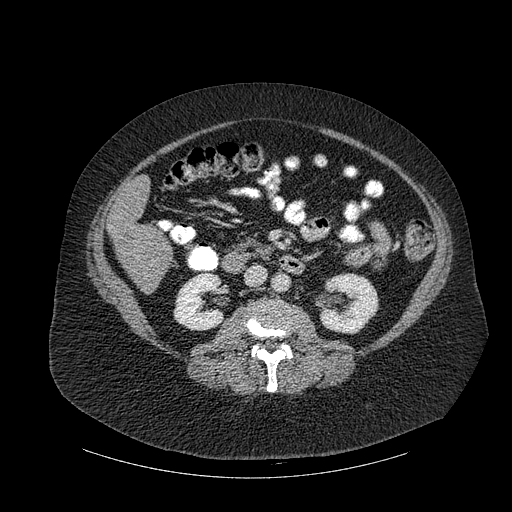 Computed tomography, Liver

Segmented structures:
• bone: l=246, t=301, r=296, b=337; l=251, t=344, r=292, b=391
• liver: l=108, t=174, r=172, b=294
• kidney: l=321, t=274, r=377, b=332; l=174, t=273, r=222, b=329